Computed tomography 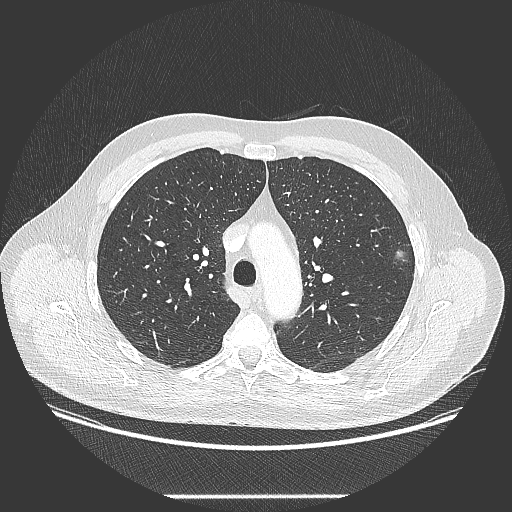
The lung tumor appears at {"x1": 394, "y1": 249, "x2": 408, "y2": 263}.